Abdomen | Slice 212/366 | CT
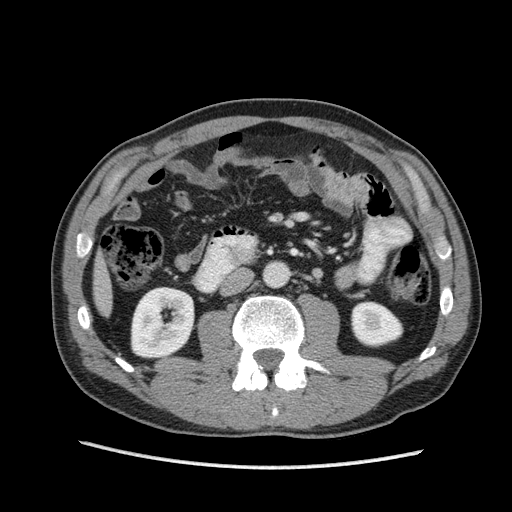 2 kidney regions appear at (132,288,193,356), (352,303,400,344). The liver lies within (93,259,112,315).